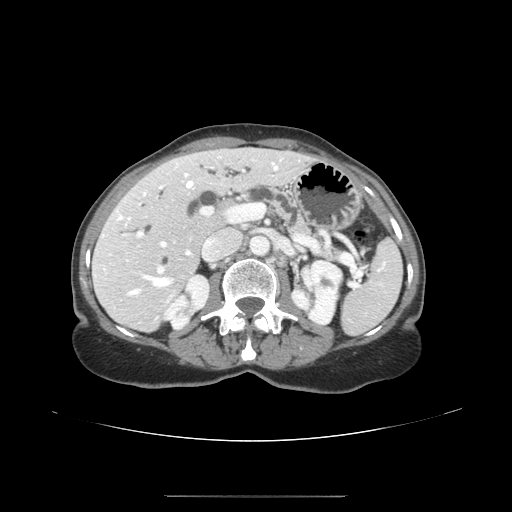
CT slice
The pancreas lies within {"x1": 247, "y1": 187, "x2": 336, "y2": 258}.